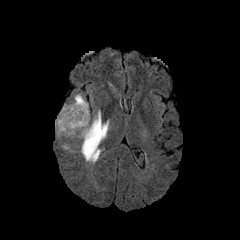
FLAIR MR.
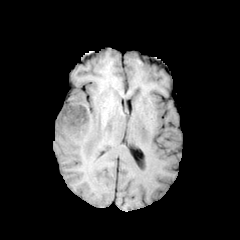
Same slice, T1-weighted MR image.
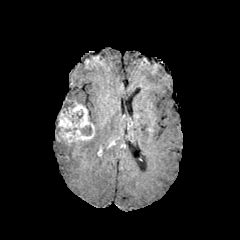
Post-contrast T1-weighted MR.
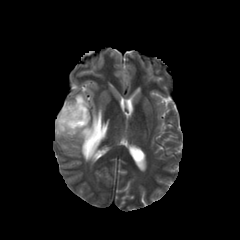
T2-weighted magnetic resonance of the same slice.
240x240. Brain.
Enhancing tumor = box(56, 105, 94, 141).
Edema = box(60, 93, 109, 164).
Non-enhancing tumor core = box(80, 125, 91, 135).